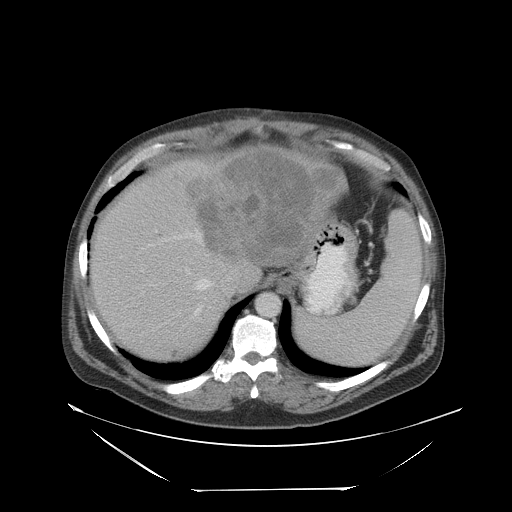
Computed tomography; Liver
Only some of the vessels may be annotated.
liver tumor: left=180, top=150, right=339, bottom=262 | hepatic vessel: left=194, top=278, right=213, bottom=290; left=194, top=305, right=202, bottom=315; left=148, top=244, right=153, bottom=245; left=162, top=229, right=198, bottom=242; left=185, top=267, right=189, bottom=273